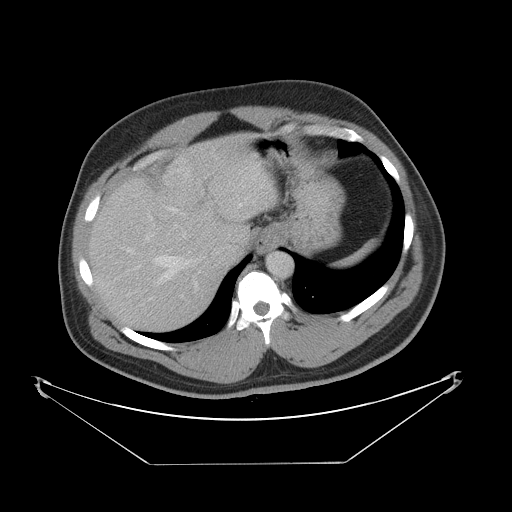

CT image. 512x512 px. Liver.

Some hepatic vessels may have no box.
{
  "liver_tumor": [
    "(165,160,191,185)"
  ],
  "hepatic_vessel": [
    "(197,238,215,259)",
    "(226,238,228,239)",
    "(197,240,199,242)",
    "(217,230,219,233)",
    "(212,245,234,262)",
    "(202,228,210,238)",
    "(155,256,189,277)"
  ]
}